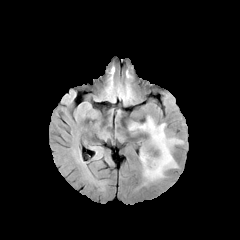
FLAIR MR.
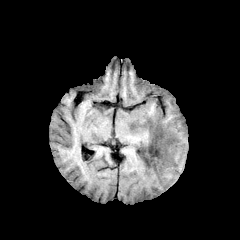
Same slice, T1-weighted magnetic resonance.
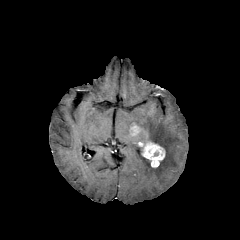
Post-contrast T1-weighted MR image.
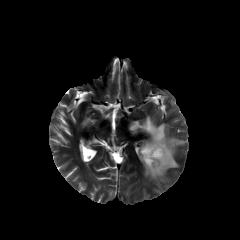
T2-weighted MRI.
Brain; 240x240 px
Findings:
• edema: l=129, t=116, r=183, b=180
• enhancing tumor: l=142, t=141, r=164, b=167